Slice index 558 | Field of view 335 mm wide, 1.00 mm slice spacing | Computed tomography
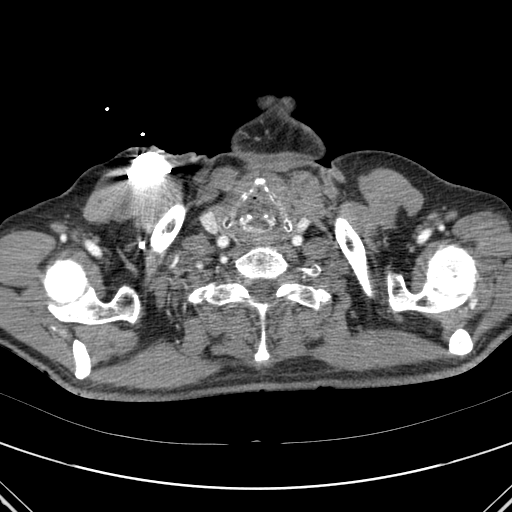 10 bone regions are bounded by bbox(151, 203, 185, 255); bbox(72, 340, 90, 378); bbox(275, 281, 330, 308); bbox(43, 259, 139, 324); bbox(335, 217, 372, 296); bbox(188, 281, 269, 360); bbox(387, 245, 477, 313); bbox(418, 230, 430, 242); bbox(235, 247, 288, 279); bbox(449, 329, 472, 355).